240x240 | Slice 51 of 155
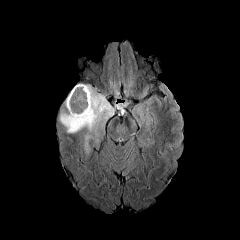
FLAIR MR image.
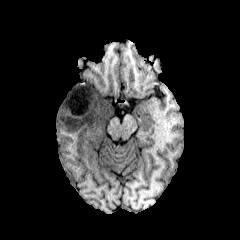
T1-weighted MR image.
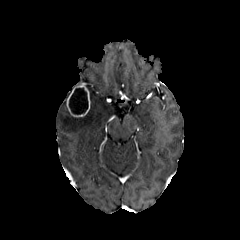
Post-contrast T1-weighted magnetic resonance.
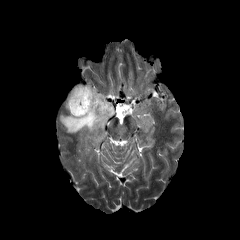
Same slice, T2-weighted MR image.
Non-enhancing tumor core: bounding box 68 87 87 114.
Enhancing tumor: bounding box 66 85 90 117.
Edema: bounding box 59 85 114 154.